Brain. 240x240 px.
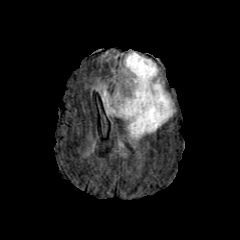
FLAIR MR image.
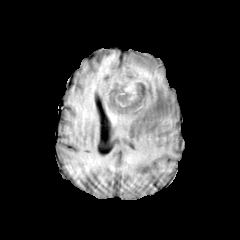
T1-weighted MRI.
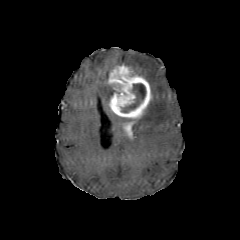
Post-contrast T1-weighted magnetic resonance of the same slice.
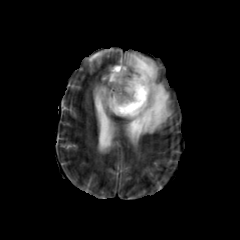
T2-weighted MR of the same slice.
2 edema regions appear at bbox=[96, 84, 114, 116]; bbox=[123, 51, 174, 139]. The enhancing tumor is at bbox=[108, 64, 151, 121]. The non-enhancing tumor core is at bbox=[121, 83, 146, 112].